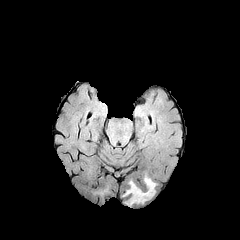
FLAIR MR image.
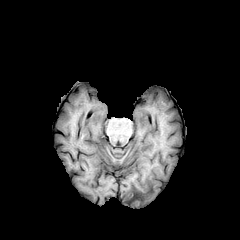
T1-weighted MRI of the same slice.
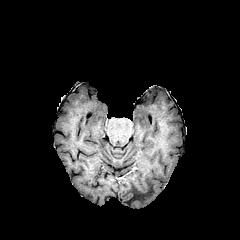
Same slice, post-contrast T1-weighted MRI.
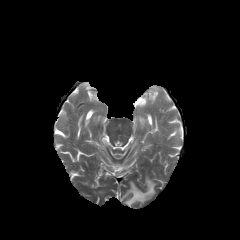
T2-weighted MR image.
Brain
edema:
  - x1=122, y1=177, x2=155, y2=206